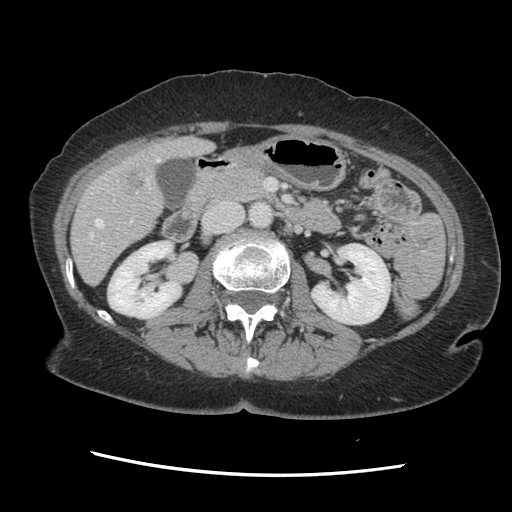
Computed tomography
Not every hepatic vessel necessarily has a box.
* liver tumor: box(121, 168, 144, 190)
* hepatic vessel: box(95, 218, 102, 227); box(130, 220, 132, 222); box(90, 232, 92, 237); box(156, 159, 159, 161); box(145, 177, 149, 187)